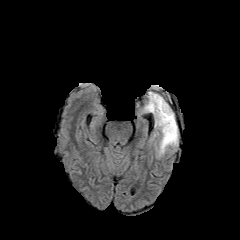
FLAIR MRI.
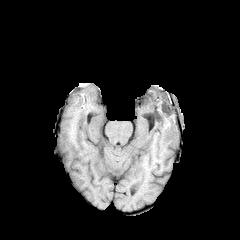
T1-weighted MRI of the same slice.
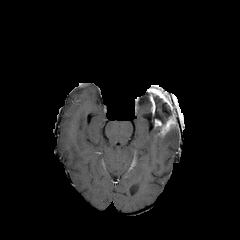
Post-contrast T1-weighted magnetic resonance.
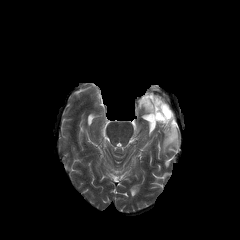
Same slice, T2-weighted MR.
Image size 240x240; Brain
2 enhancing tumor regions appear at [148, 86, 170, 113], [154, 112, 176, 133]. 2 non-enhancing tumor core regions are bounded by [146, 93, 171, 124], [160, 89, 171, 107]. 2 edema regions are bounded by [142, 99, 149, 113], [150, 126, 179, 158].